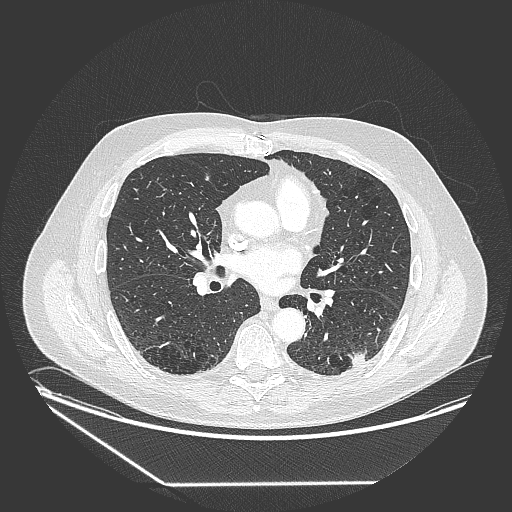 CT scan slice. Lung.
The lung tumor is at (349,351,366,367).